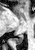

MR image, 35x50 px
Posterior hippocampus: bounding box bbox(16, 34, 23, 44).